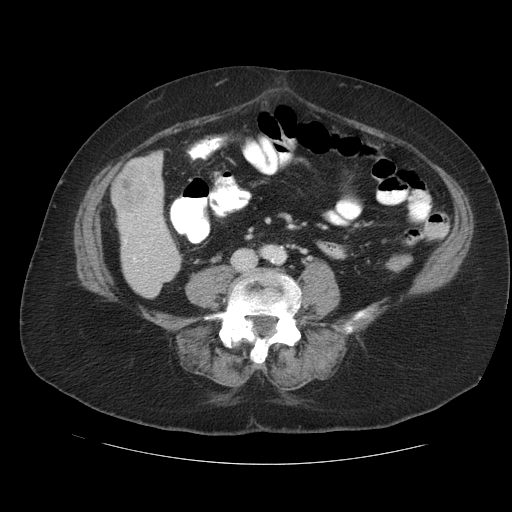 Image size 512x512 | CT scan slice
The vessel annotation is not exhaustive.
The liver tumor is bounded by {"x1": 112, "y1": 161, "x2": 154, "y2": 210}.